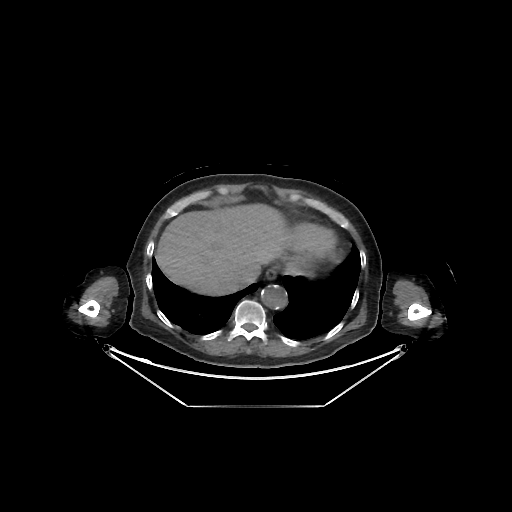
Computed tomography

Lung: [x1=273, y1=243, x2=360, y2=340], [x1=151, y1=257, x2=262, y2=334].
Liver: [x1=157, y1=204, x2=292, y2=295].
Bone: [x1=78, y1=300, x2=99, y2=317], [x1=352, y1=292, x2=358, y2=306], [x1=325, y1=323, x2=342, y2=338], [x1=167, y1=209, x2=176, y2=216], [x1=408, y1=303, x2=431, y2=320], [x1=157, y1=311, x2=171, y2=326], [x1=281, y1=337, x2=298, y2=346], [x1=202, y1=331, x2=220, y2=339], [x1=360, y1=251, x2=365, y2=266], [x1=146, y1=274, x2=151, y2=288], [x1=147, y1=242, x2=153, y2=255], [x1=232, y1=300, x2=266, y2=340].